Brain.
FLAIR MR.
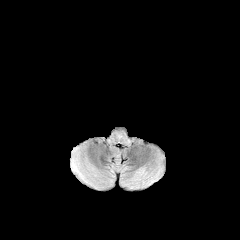
T1-weighted magnetic resonance.
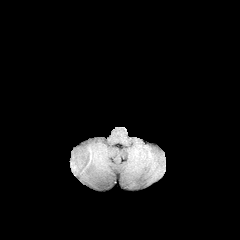
Post-contrast T1-weighted MR.
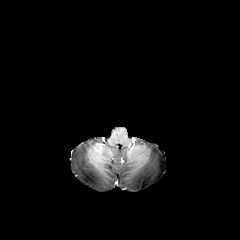
T2-weighted MR.
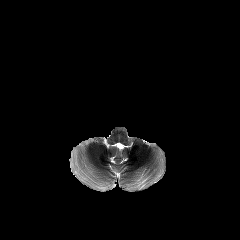
<segmentation>
  <edema><bbox>135, 175, 150, 185</bbox>, <bbox>74, 154, 107, 187</bbox></edema>
</segmentation>